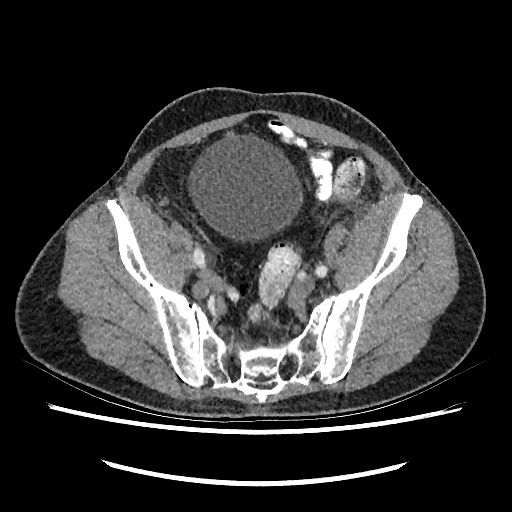 CT image. Pelvis. Image size 512x512.
Urinary bladder = 188,131,302,242.